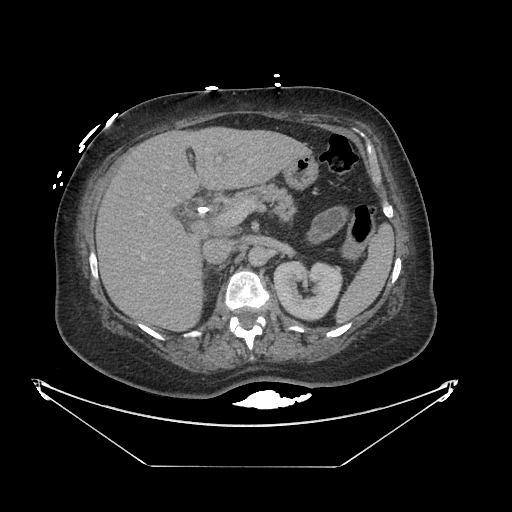 512x512 px | CT scan slice

The pancreas appears at box=[239, 184, 295, 222].